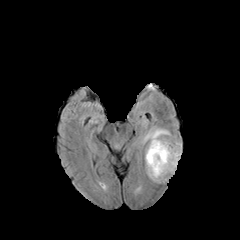
FLAIR magnetic resonance.
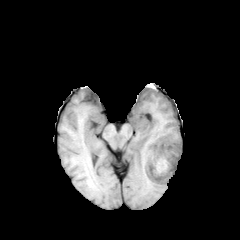
Same slice, T1-weighted MRI.
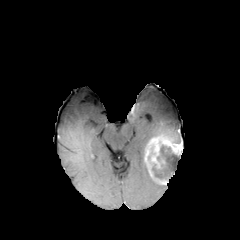
Same slice, post-contrast T1-weighted MR image.
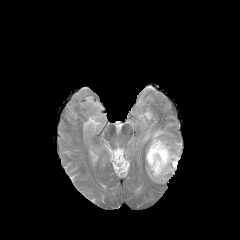
Same slice, T2-weighted MRI.
Head
The edema is located at (left=133, top=118, right=181, bottom=148). The enhancing tumor is located at (left=145, top=137, right=182, bottom=161). The non-enhancing tumor core appears at (left=144, top=141, right=179, bottom=184).